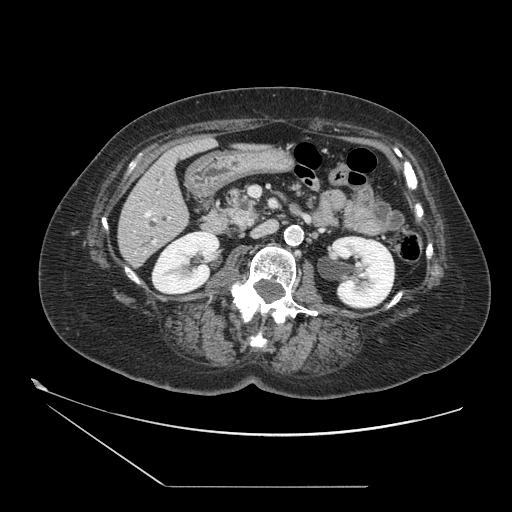
CT scan slice. 512x512 px.

pancreatic_tumor:
  - [234, 211, 255, 226]
pancreas:
  - [215, 188, 258, 228]